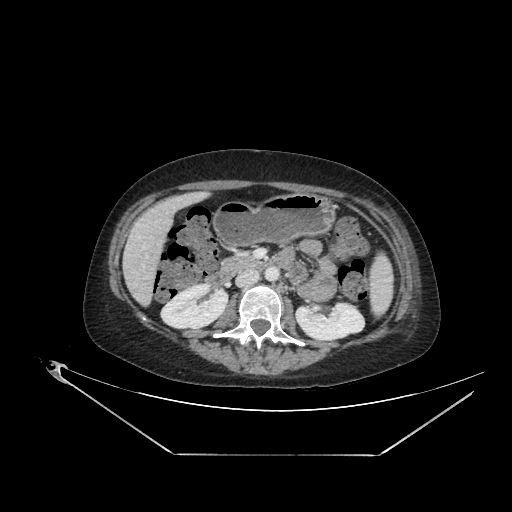

Liver, CT
Liver = [121,191,213,308].
Kidney = [296,303,363,339], [161,284,227,328].